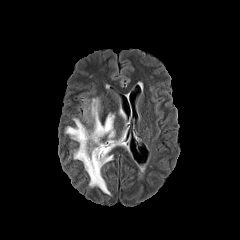
FLAIR magnetic resonance.
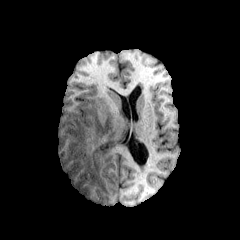
T1-weighted MR.
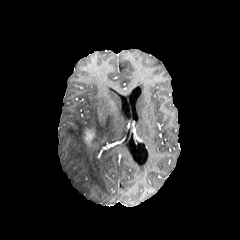
Post-contrast T1-weighted magnetic resonance.
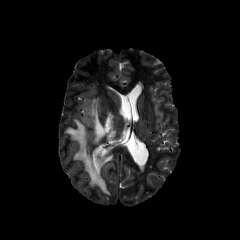
T2-weighted magnetic resonance.
Head
Edema at region(64, 97, 115, 196).
Enhancing tumor at region(84, 126, 94, 149).